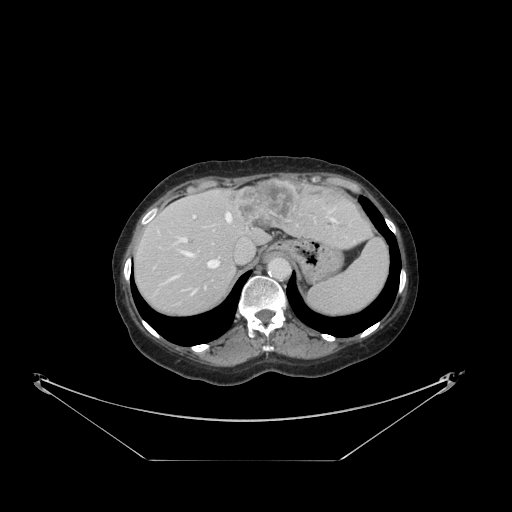
Liver; CT slice

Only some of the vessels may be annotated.
Hepatic vessel at rect(332, 219, 336, 221); rect(193, 215, 195, 217); rect(178, 236, 186, 242); rect(191, 292, 193, 295); rect(169, 244, 175, 247); rect(179, 250, 194, 256); rect(225, 211, 232, 223); rect(236, 244, 253, 262); rect(165, 276, 177, 282); rect(207, 258, 219, 268).
Liver tumor at rect(224, 180, 299, 229).